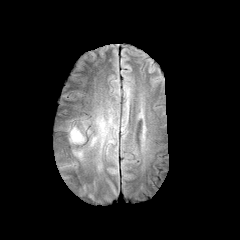
FLAIR MRI.
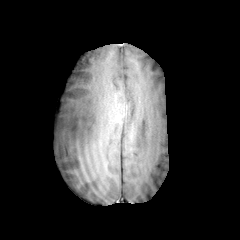
T1-weighted MR of the same slice.
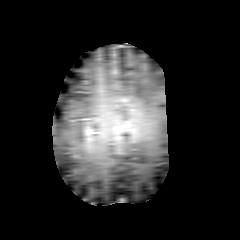
Post-contrast T1-weighted MRI.
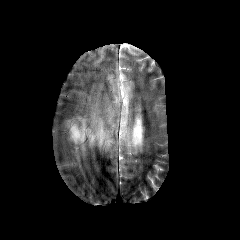
T2-weighted MR image of the same slice.
Brain
<segmentation>
  <edema>[x1=83, y1=124, x2=91, y2=137], [x1=71, y1=126, x2=83, y2=141]</edema>
</segmentation>